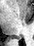 MR image | 34x46 px | Hippocampus

Posterior hippocampus — box=[16, 37, 21, 39].